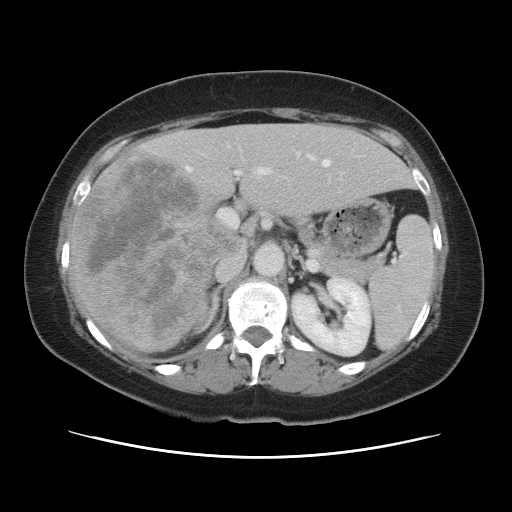
Computed tomography | Abdomen

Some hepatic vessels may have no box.
hepatic_vessel:
  - 186, 167, 191, 171
  - 218, 208, 238, 228
  - 234, 171, 239, 174
  - 257, 168, 270, 173
  - 296, 152, 300, 156
  - 323, 160, 329, 165
  - 217, 257, 243, 281
  - 311, 251, 315, 251
  - 227, 144, 229, 147
  - 340, 173, 341, 175
  - 308, 154, 314, 159
liver_tumor:
  - 73, 148, 230, 346